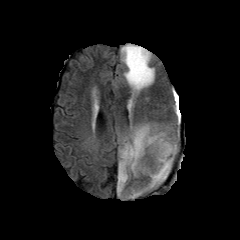
FLAIR MR image.
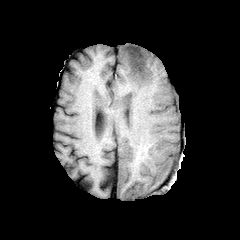
Same slice, T1-weighted MRI.
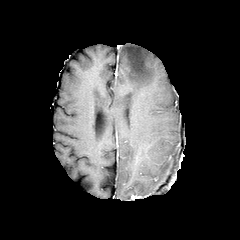
Post-contrast T1-weighted magnetic resonance of the same slice.
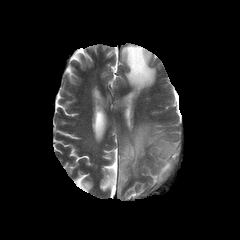
T2-weighted MR image.
Image size 240x240
{
  "non-enhancing_tumor_core": [
    "bbox(127, 46, 145, 79)"
  ],
  "edema": [
    "bbox(119, 44, 157, 95)",
    "bbox(149, 139, 178, 187)",
    "bbox(118, 126, 157, 191)"
  ]
}